Liver, CT slice

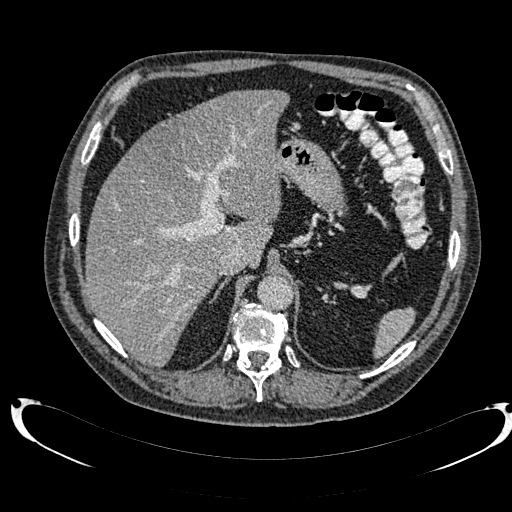 Findings:
• hepatic lesion: (left=133, top=104, right=231, bottom=198)
• liver: (left=86, top=90, right=289, bottom=366)